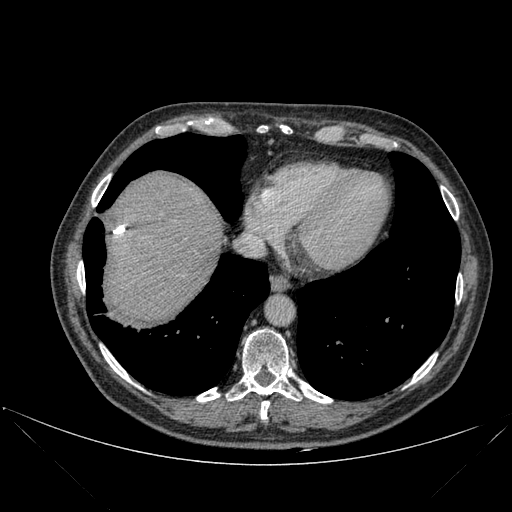
Abdomen. CT image. <segmentation>
  <bone>(410, 354, 437, 383), (280, 125, 289, 133), (298, 379, 332, 403), (77, 261, 85, 291), (455, 274, 462, 303), (228, 330, 298, 400), (91, 175, 109, 206), (197, 388, 219, 401), (101, 347, 133, 383), (442, 187, 458, 219), (260, 401, 269, 422)</bone>
  <liver>(102, 177, 224, 325)</liver>
  <lung>(83, 217, 269, 395), (97, 133, 246, 221), (297, 152, 460, 400)</lung>
</segmentation>